Slice 99/155. 240x240 px.
FLAIR MRI.
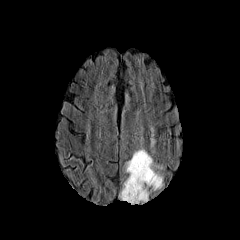
T1-weighted MR.
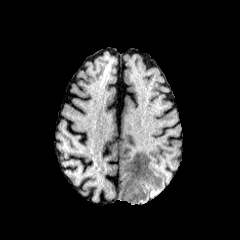
Post-contrast T1-weighted magnetic resonance.
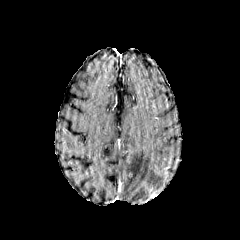
T2-weighted MRI.
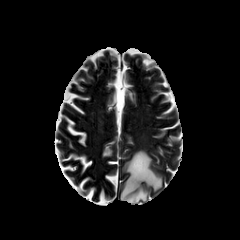
• edema: bbox(118, 150, 163, 204)